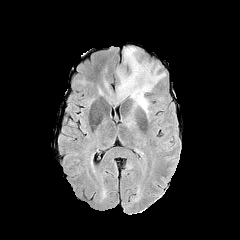
FLAIR MR image.
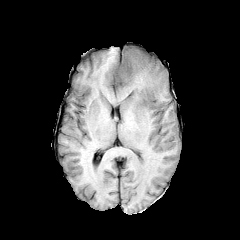
T1-weighted MRI.
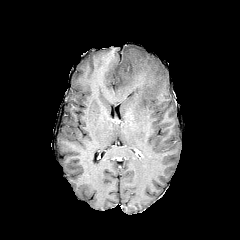
Post-contrast T1-weighted MR.
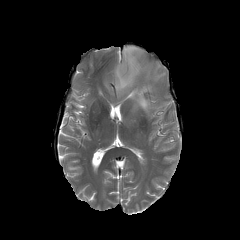
T2-weighted MR image.
Head
The edema lies within bbox(116, 47, 165, 116).